240x240 px | Slice index 122 | Brain
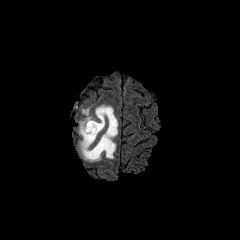
FLAIR MR.
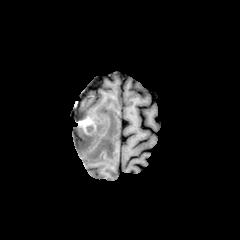
T1-weighted MR image.
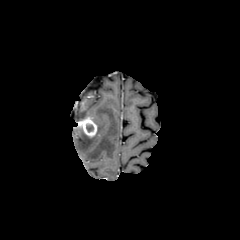
Post-contrast T1-weighted MR.
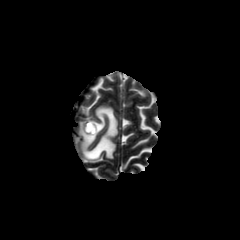
Same slice, T2-weighted MRI.
Enhancing tumor: [77, 117, 97, 137].
Edema: [76, 105, 117, 162].